Field of view 411x411 mm. Computed tomography.
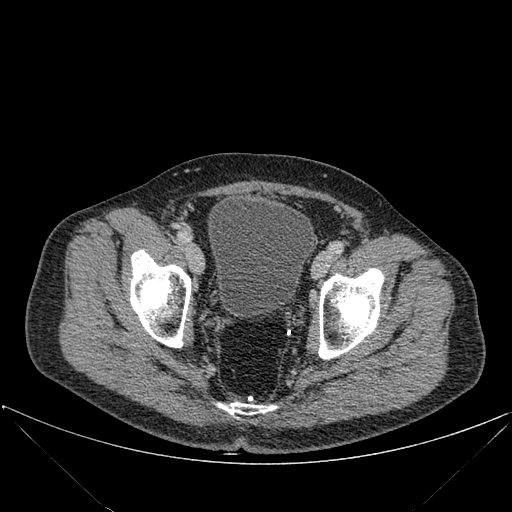 Bone — 217:402:276:414, 130:250:190:347, 318:268:383:358.
Urinary bladder — 207:196:315:317.